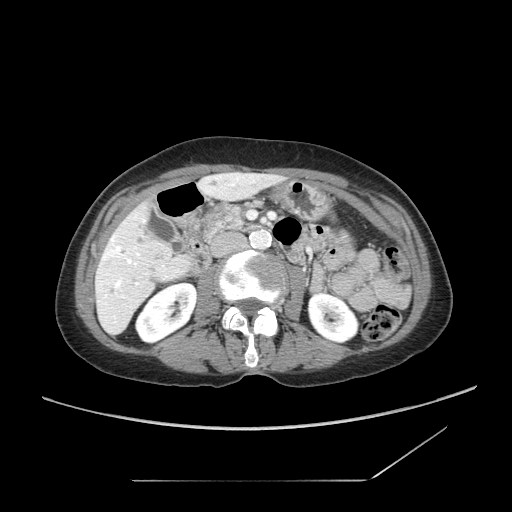
Image size 512x512. CT image.

The pancreas lies within {"x1": 202, "y1": 202, "x2": 260, "y2": 238}. The pancreatic tumor appears at {"x1": 206, "y1": 207, "x2": 228, "y2": 227}.